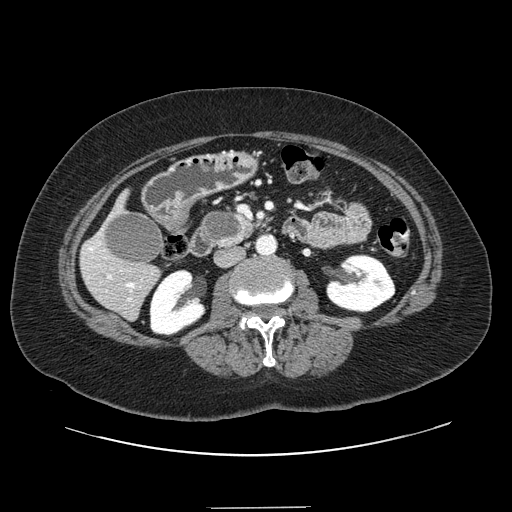
CT scan slice. Abdomen. Image size 512x512.

pancreas:
  - x1=200 y1=209 x2=254 y2=248
pancreatic_tumor:
  - x1=205 y1=212 x2=240 y2=240